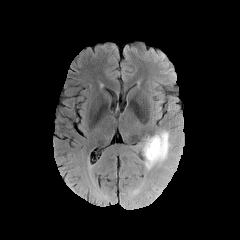
FLAIR magnetic resonance.
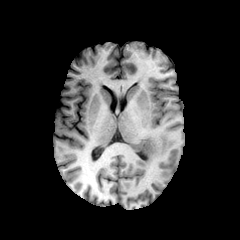
T1-weighted MR image of the same slice.
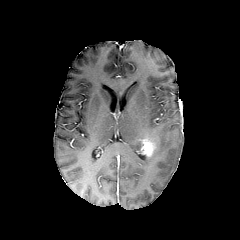
Post-contrast T1-weighted MRI.
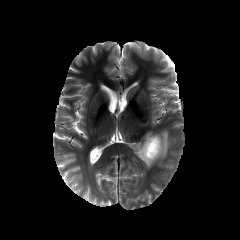
T2-weighted magnetic resonance.
Image size 240x240
edema: region(143, 130, 172, 170) | enhancing tumor: region(141, 139, 155, 157)